FLAIR MR.
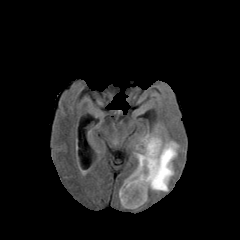
T1-weighted MR.
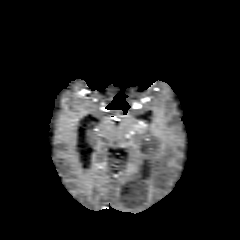
Post-contrast T1-weighted magnetic resonance.
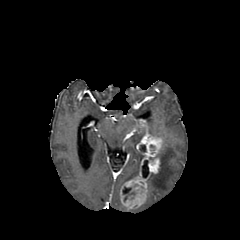
T2-weighted MR image.
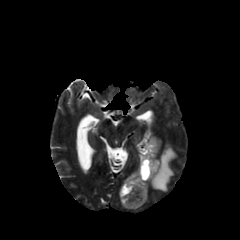
2 edema regions appear at x1=148 y1=142 x2=178 y2=192, x1=124 y1=152 x2=143 y2=182. The enhancing tumor is bounded by x1=119 y1=133 x2=162 y2=209. 3 non-enhancing tumor core regions are bounded by x1=122 y1=186 x2=131 y2=194, x1=142 y1=160 x2=148 y2=178, x1=138 y1=145 x2=146 y2=153.